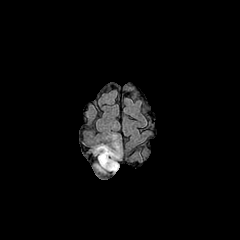
FLAIR MR.
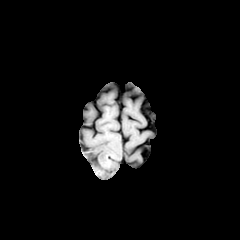
T1-weighted MR image.
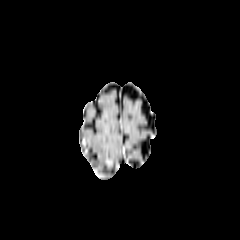
Post-contrast T1-weighted MRI.
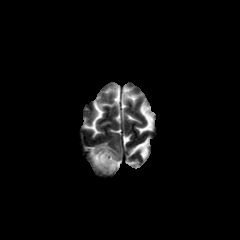
Same slice, T2-weighted MR.
Brain.
Annotated regions:
• edema: [92,141,122,175]
• non-enhancing tumor core: [104,158,118,166]